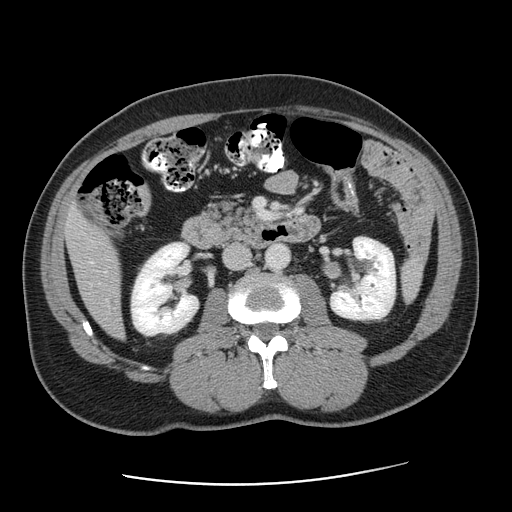
CT | 512x512 px
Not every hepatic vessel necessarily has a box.
{
  "liver_tumor": [
    "(107,294,117,311)"
  ]
}